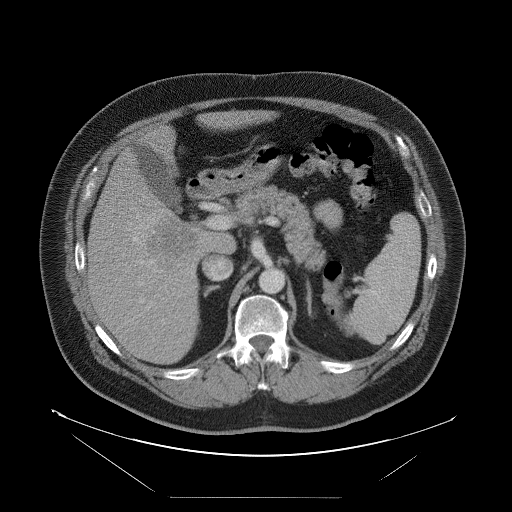
Computed tomography; Liver
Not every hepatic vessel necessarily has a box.
{"liver_tumor": ["148:220:197:270"], "hepatic_vessel": ["136:260:143:262", "148:260:153:266", "133:237:137:241", "139:298:144:302", "142:234:147:236", "164:285:166:286", "138:281:143:284"]}